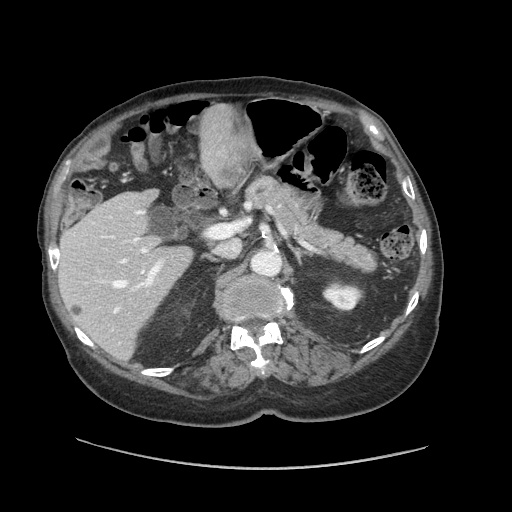
CT slice; Liver; 512x512
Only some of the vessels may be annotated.
<segmentation>
  <liver_tumor><bbox>213, 148, 244, 181</bbox></liver_tumor>
  <hepatic_vessel><bbox>146, 261, 161, 284</bbox>, <bbox>112, 280, 127, 287</bbox>, <bbox>217, 240, 239, 252</bbox>, <bbox>206, 224, 229, 238</bbox></hepatic_vessel>
</segmentation>